MRI slice | 33x50 px | Medial temporal lobe
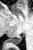 Posterior hippocampus: bounding box (x1=7, y1=36, x2=21, y2=43).